FLAIR MR image.
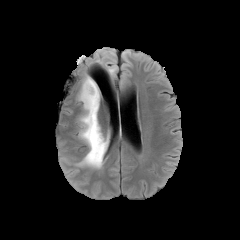
T1-weighted MRI.
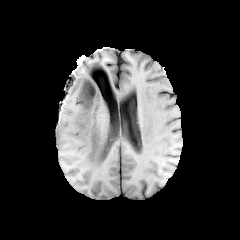
Post-contrast T1-weighted MR.
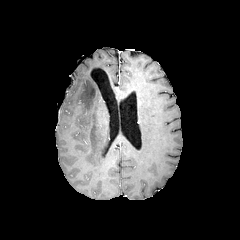
T2-weighted magnetic resonance.
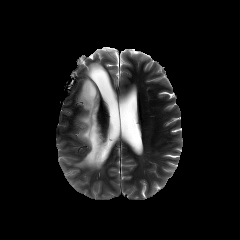
Image size 240x240
3 edema regions are located at x1=76, y1=76, x2=109, y2=168; x1=105, y1=64, x2=117, y2=75; x1=104, y1=50, x2=115, y2=60.